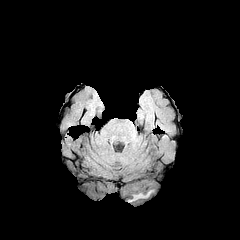
FLAIR MR image.
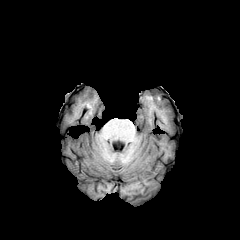
T1-weighted MR.
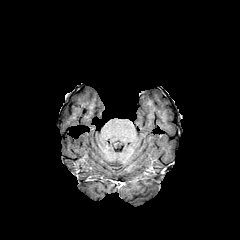
Post-contrast T1-weighted MRI.
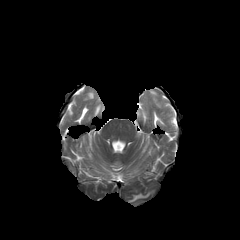
T2-weighted MR of the same slice.
Head, 240x240
{"edema": ["[129, 190, 154, 202]"]}